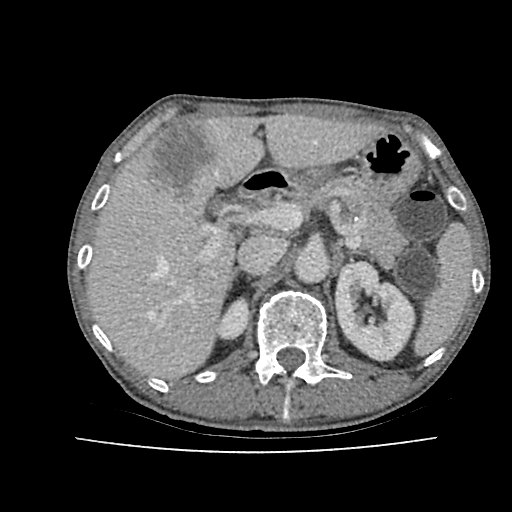
CT. 512x512 px.

liver:
  - [x1=90, y1=116, x2=381, y2=377]
liver_lesion:
  - [x1=144, y1=118, x2=218, y2=201]
kidney:
  - [x1=336, y1=263, x2=413, y2=359]
  - [x1=219, y1=301, x2=247, y2=336]